Slice index 349, CT scan slice
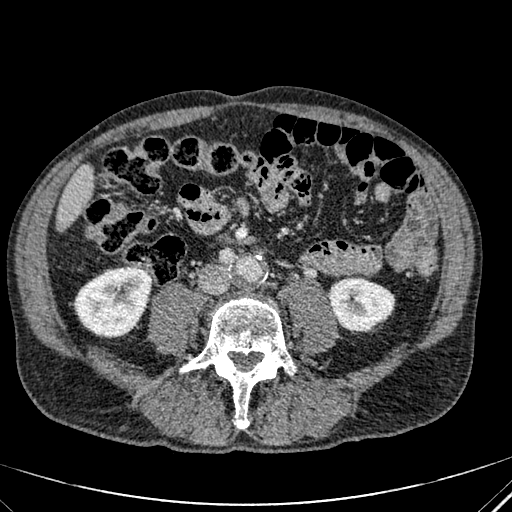

Liver at [x1=57, y1=166, x2=92, y2=227].
Kidney at [x1=75, y1=268, x2=150, y2=335], [x1=330, y1=279, x2=393, y2=330].